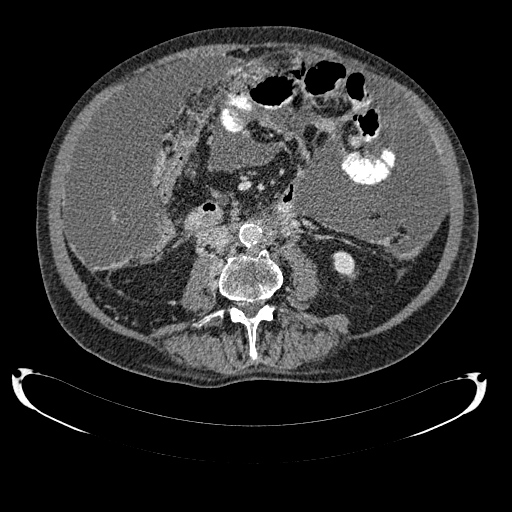

512x512. Abdomen. CT image.

<segmentation>
  <kidney>x1=333, y1=252, x2=354, y2=276</kidney>
</segmentation>